Field of view 240 mm wide, 1.00 mm slice spacing, Image size 240x240
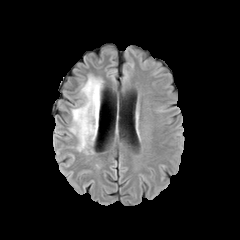
FLAIR magnetic resonance.
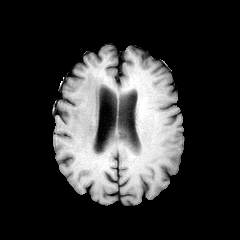
T1-weighted magnetic resonance of the same slice.
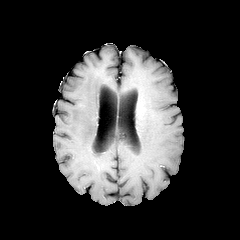
Post-contrast T1-weighted MR.
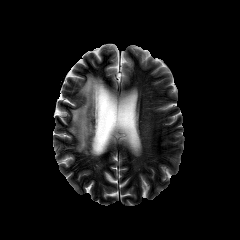
T2-weighted MRI of the same slice.
edema: <bbox>69, 75, 103, 153</bbox>